Field of view 399x399 mm; Liver; 512x512 px; CT image

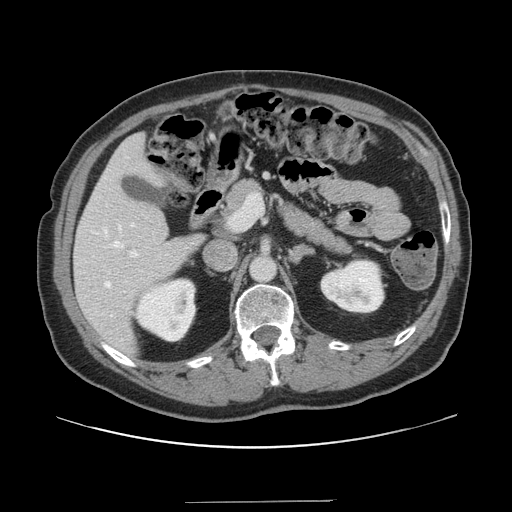
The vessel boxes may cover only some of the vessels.
• hepatic vessel: (left=104, top=281, right=110, bottom=287), (left=119, top=226, right=120, bottom=229), (left=129, top=250, right=138, bottom=257), (left=229, top=194, right=262, bottom=229), (left=104, top=229, right=106, bottom=235), (left=113, top=241, right=122, bottom=246)